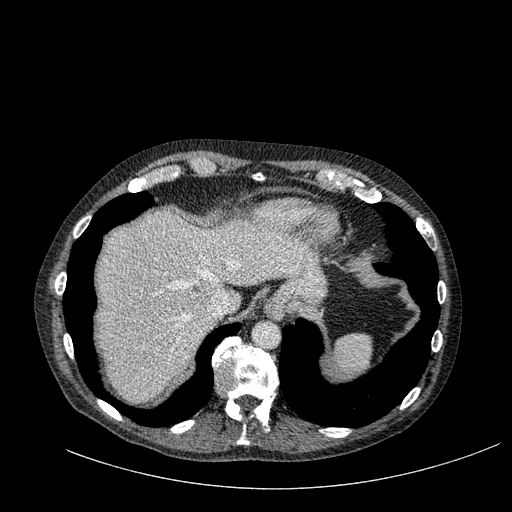
Liver | Computed tomography | 512x512 px
The liver is bounded by l=98, t=212, r=305, b=402.